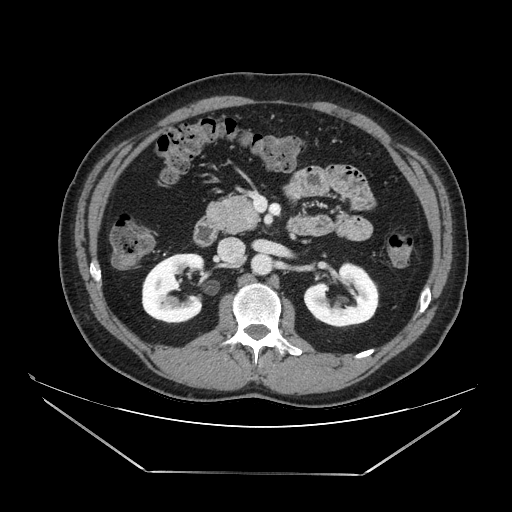
CT

{
  "pancreas": [
    "208:195:259:233"
  ]
}